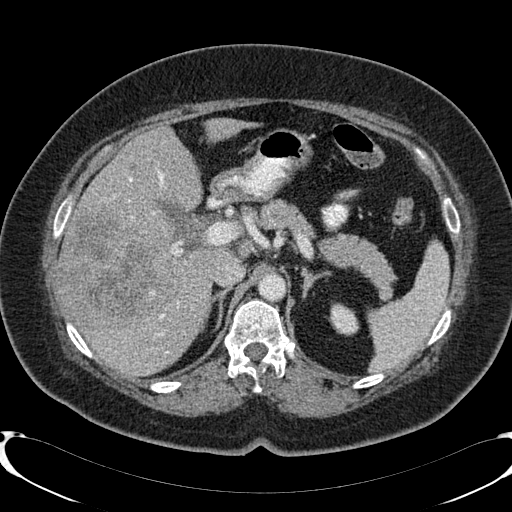 Abdomen. CT scan slice. 512x512 px.
Kidney — (331,305,356,332).
Liver lesion — (57,212,176,330), (129,163,136,170).
Liver — (205,119,247,140), (65,127,232,375).